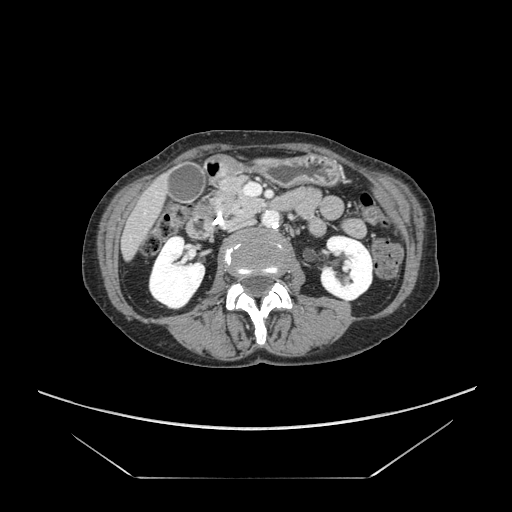
Abdomen, CT slice, 512x512 px
Pancreas: bounding box l=207, t=173, r=269, b=230.
Pancreatic tumor: bounding box l=199, t=202, r=215, b=220.